CT image | Slice 46 of 95

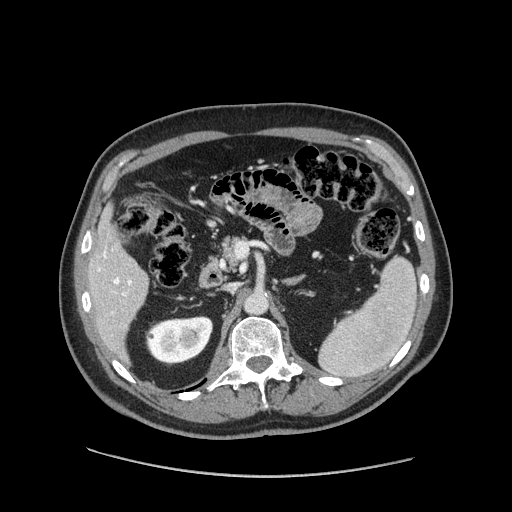

Findings:
* pancreas: left=222, top=238, right=237, bottom=267